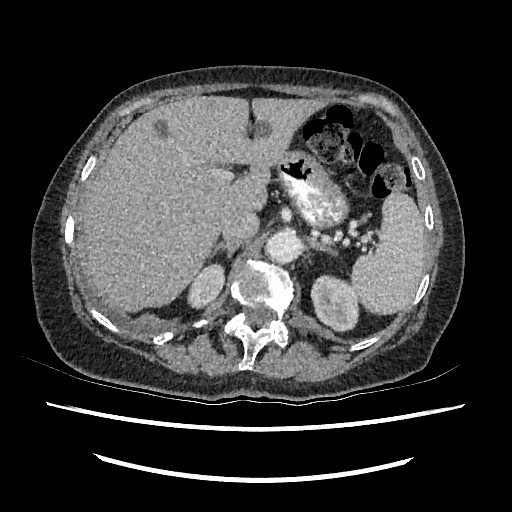

CT scan slice

The liver lies within left=86, top=96, right=325, bottom=312. 2 focal liver lesion regions are located at left=153, top=121, right=167, bottom=137; left=256, top=123, right=269, bottom=136. 2 kidney regions are located at left=189, top=265, right=224, bottom=307; left=311, top=276, right=359, bottom=330.